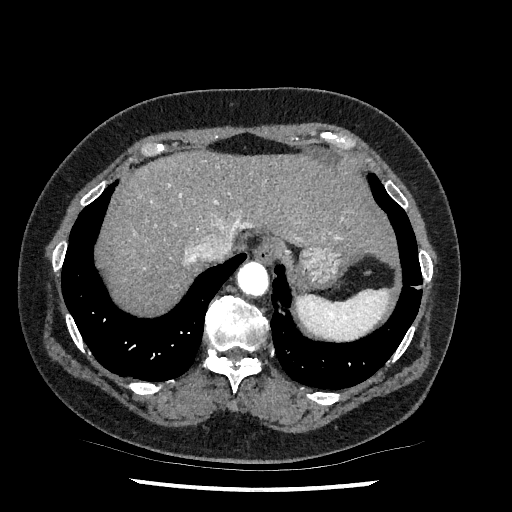 CT scan slice.

Liver = (left=101, top=150, right=391, bottom=313).